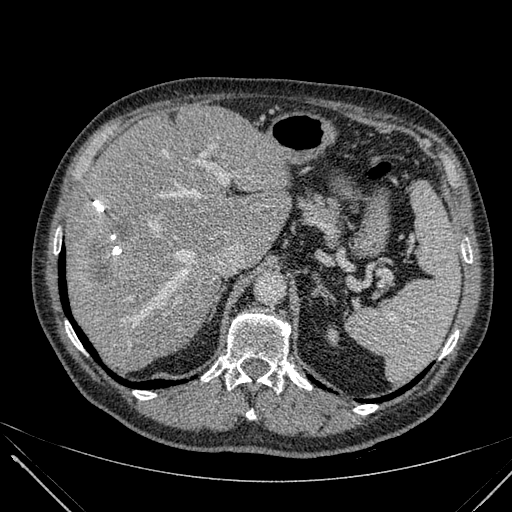

CT image. 512x512.
focal liver lesion: (89,242,105,254), (115,219,130,237), (92,260,110,282) | liver: (67,107,288,370)